FLAIR MRI.
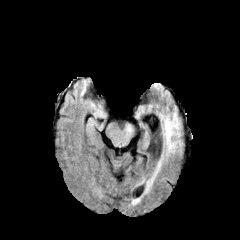
T1-weighted MR image.
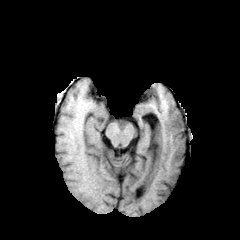
Post-contrast T1-weighted MRI.
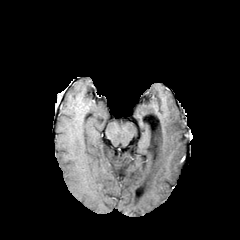
T2-weighted MR.
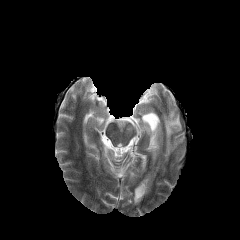
Brain.
<segmentation>
  <edema>162 112 179 156</edema>
</segmentation>